CT slice; Slice 42 of 107; Field of view 425 mm wide, 2.50 mm slice spacing
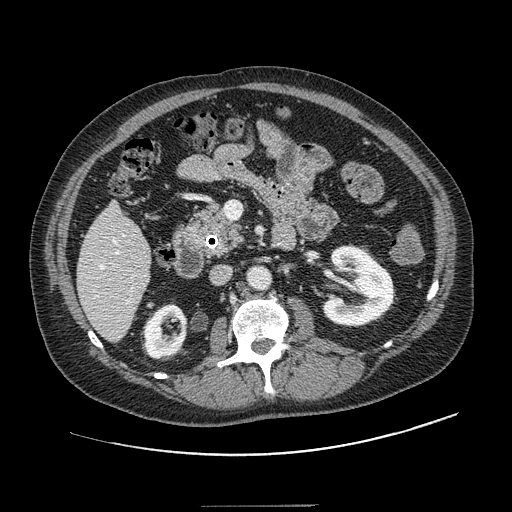

pancreas:
  - box(193, 203, 243, 254)